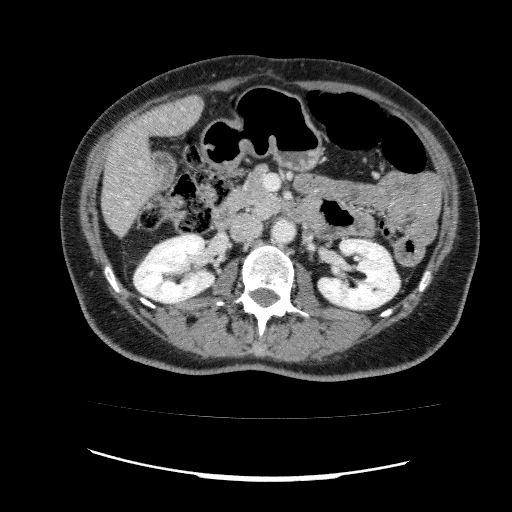
CT slice. Abdomen.

2 kidney regions appear at (x1=134, y1=235, x2=213, y2=302), (x1=318, y1=239, x2=399, y2=309). The liver is located at (x1=101, y1=95, x2=203, y2=237).